512x512 px. CT image.

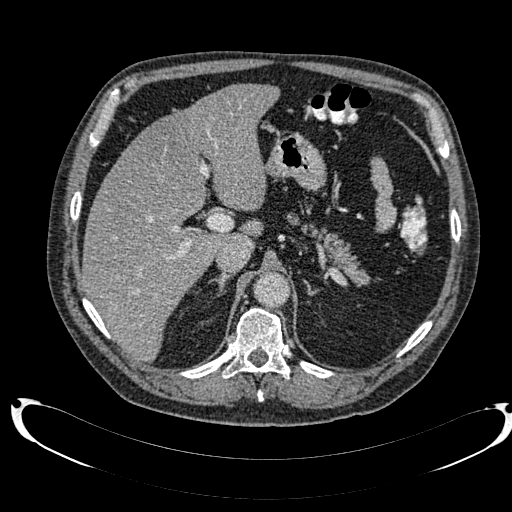
{"liver": ["81,85,279,361", "242,220,263,236"], "focal_liver_lesion": ["137,117,191,173"]}